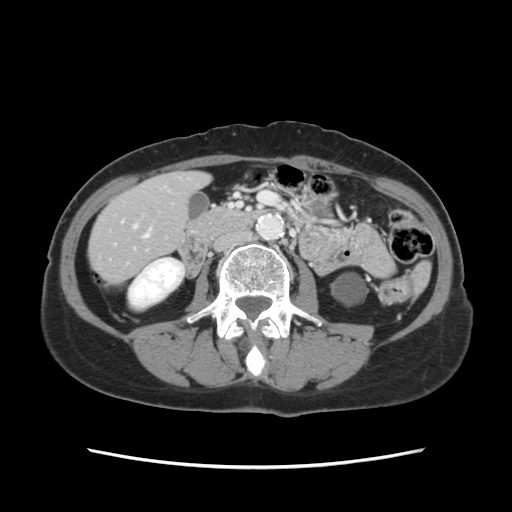 CT scan slice

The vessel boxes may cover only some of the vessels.
<segmentation>
  <hepatic_vessel>133, 225, 137, 228; 144, 234, 148, 237</hepatic_vessel>
</segmentation>